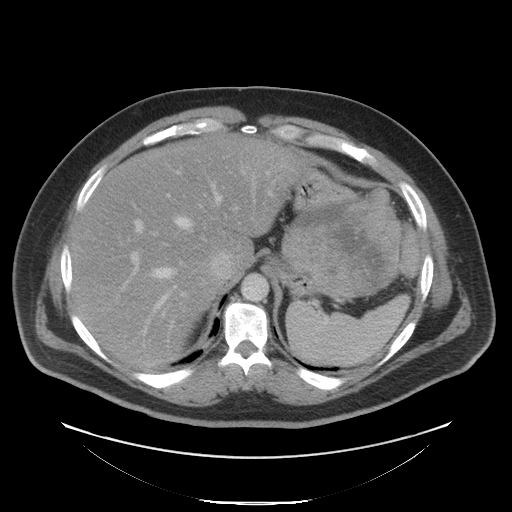
CT scan slice
pancreatic_tumor:
  - x1=282 y1=189 x2=419 y2=297
pancreas:
  - x1=290 y1=263 x2=314 y2=277
  - x1=391 y1=204 x2=405 y2=229